Image size 240x240.
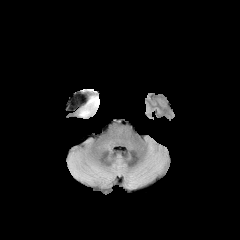
FLAIR MRI.
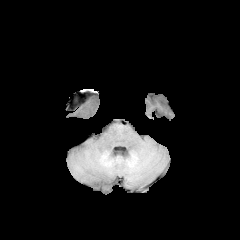
T1-weighted MR of the same slice.
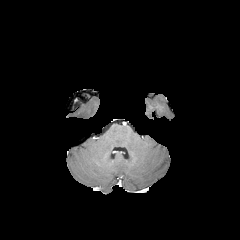
Same slice, post-contrast T1-weighted MR.
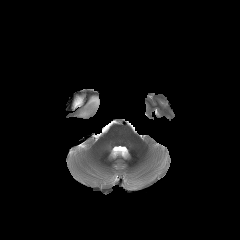
Same slice, T2-weighted MRI.
{"edema": ["region(79, 96, 99, 116)"]}